FLAIR MR.
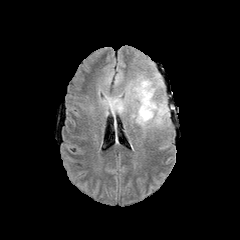
T1-weighted MR image.
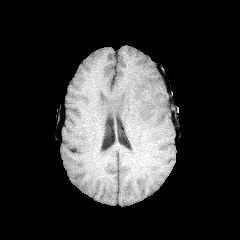
Post-contrast T1-weighted magnetic resonance.
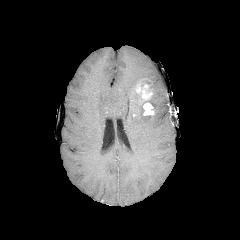
T2-weighted MR image.
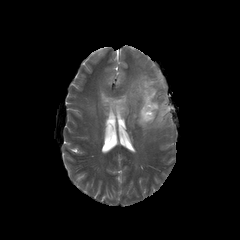
Head, 240x240 px
The enhancing tumor is at (135, 84, 153, 115). 2 edema regions appear at (115, 74, 123, 85), (99, 68, 170, 130). The non-enhancing tumor core lies within (133, 78, 157, 119).